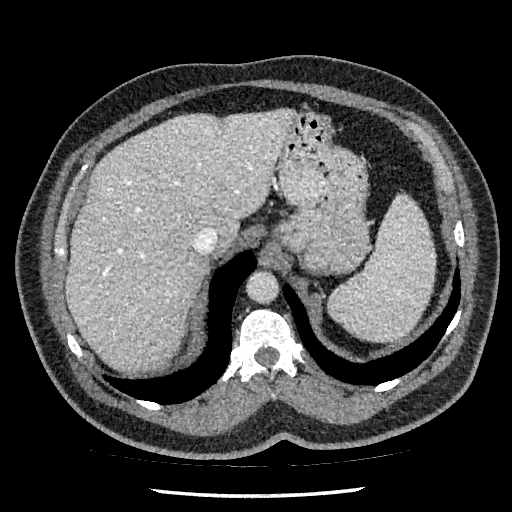

Abdomen. 512x512. Computed tomography.
Liver: region(65, 109, 295, 371).